512x512 px | Slice index 273 | CT scan slice | Image width 373 mm

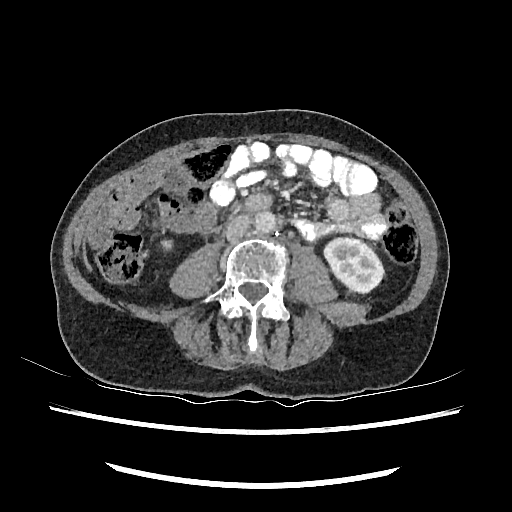

- kidney: box(324, 238, 383, 292)